FLAIR magnetic resonance.
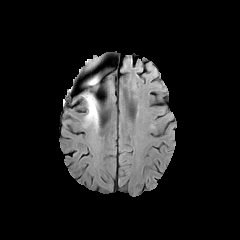
T1-weighted MR image.
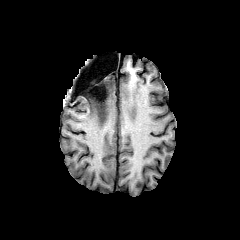
Post-contrast T1-weighted MRI.
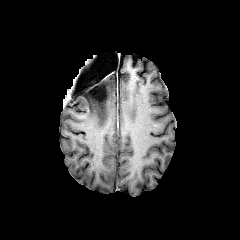
T2-weighted MRI.
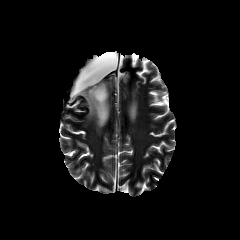
Head
Edema at [81,95,104,129].
Non-enhancing tumor core at [82,76,101,113].